MR. Heart. Slice 63 of 110.
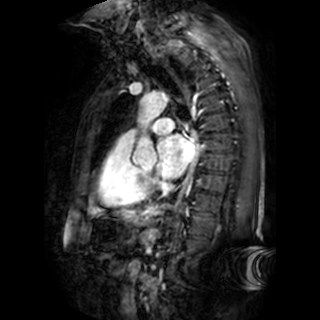
Left atrium: bounding box [x1=156, y1=134, x2=196, y2=178].